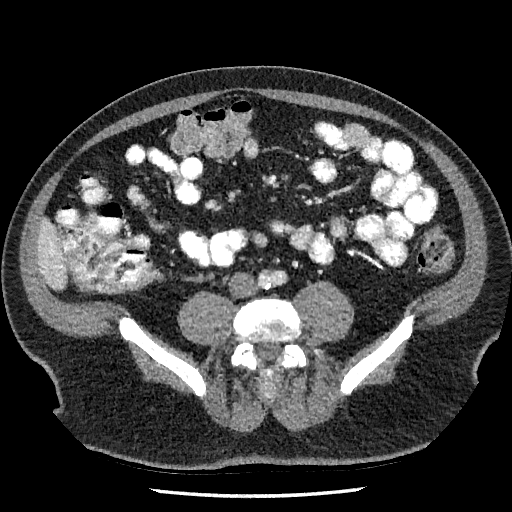
CT image
The liver lies within 37, 218, 66, 289.